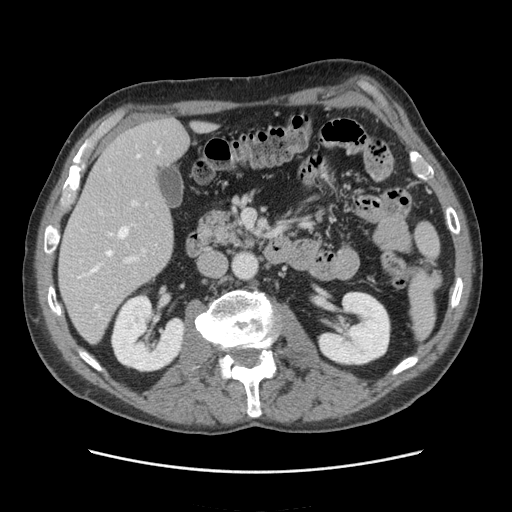

Computed tomography. Image size 512x512.
spleen: [409, 223, 439, 338]